CT scan slice; Liver

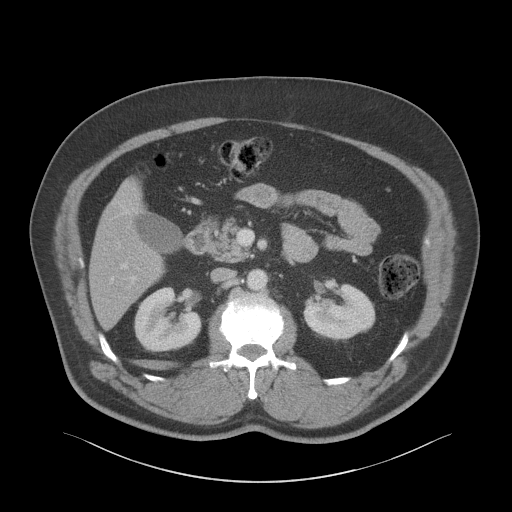 Kidney: (305,285,374,338), (136,288,200,350).
Liver: (89,193,161,323).